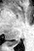 Medial temporal lobe. 34x51. MR. The posterior hippocampus is at 8 40 18 45.